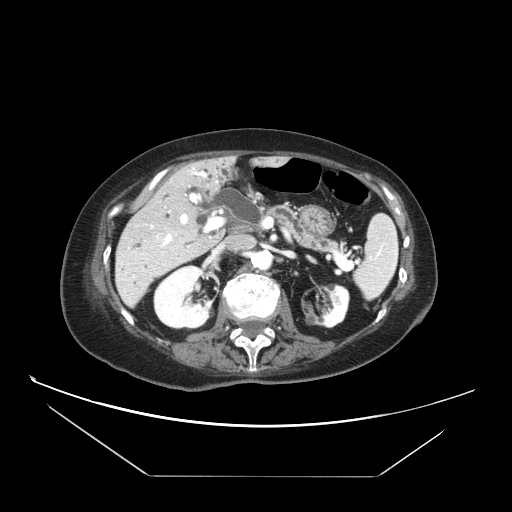

CT
pancreas:
  - 268 206 334 251